FLAIR MRI.
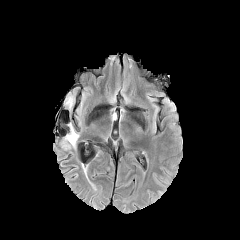
T1-weighted MR image.
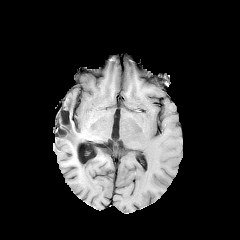
Post-contrast T1-weighted MRI.
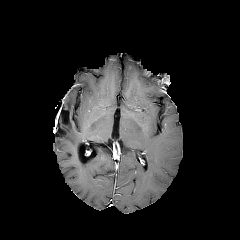
T2-weighted MR.
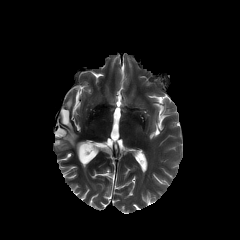
240x240 px
Edema — {"x1": 60, "y1": 122, "x2": 79, "y2": 150}, {"x1": 64, "y1": 93, "x2": 75, "y2": 109}.